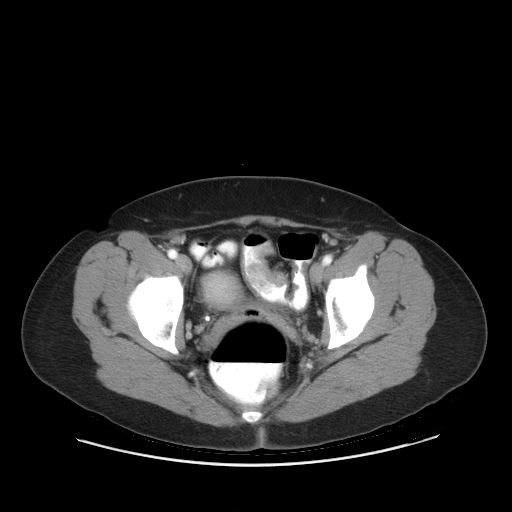

CT

3 colon tumor regions are located at bbox(301, 261, 308, 273); bbox(246, 246, 298, 298); bbox(290, 262, 298, 278).